CT slice | Slice 403/696 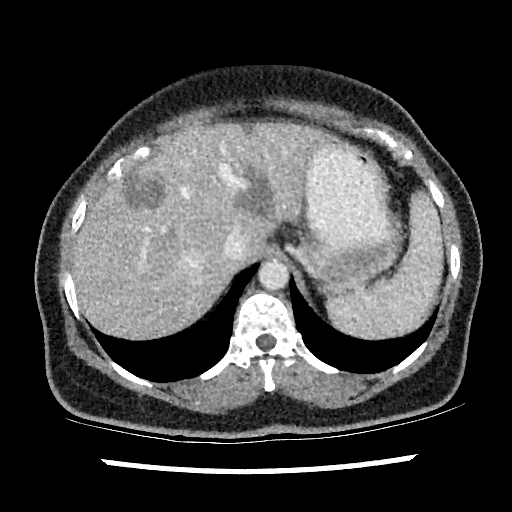

Liver: bounding box {"x1": 72, "y1": 123, "x2": 335, "y2": 337}.
Liver lesion: bounding box {"x1": 234, "y1": 167, "x2": 275, "y2": 215}, {"x1": 241, "y1": 125, "x2": 252, "y2": 132}, {"x1": 123, "y1": 172, "x2": 164, "y2": 208}.